CT scan slice | Field of view 440 mm wide, 5.00 mm slice spacing 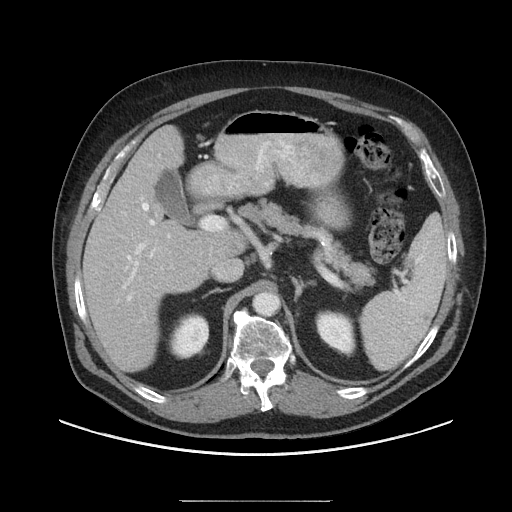 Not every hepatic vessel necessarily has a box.
Hepatic vessel: bounding box [x1=127, y1=256, x2=130, y2=259], [x1=150, y1=220, x2=154, y2=224], [x1=142, y1=203, x2=148, y2=209], [x1=150, y1=252, x2=152, y2=256], [x1=127, y1=295, x2=131, y2=299], [x1=127, y1=261, x2=138, y2=283], [x1=123, y1=284, x2=126, y2=288], [x1=135, y1=243, x2=145, y2=253].